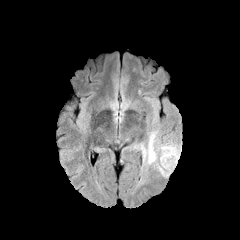
FLAIR magnetic resonance.
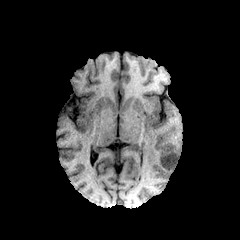
Same slice, T1-weighted MR.
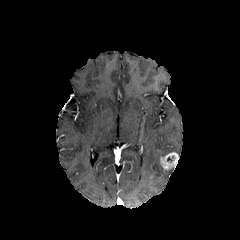
Same slice, post-contrast T1-weighted MR.
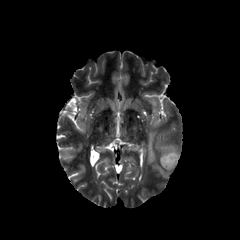
T2-weighted magnetic resonance of the same slice.
Brain
enhancing tumor: [159,151,178,170] | edema: [157,167,172,178], [161,145,175,153], [142,131,156,167]